Field of view 34x46 mm, Magnetic resonance, Hippocampus, Slice 10 of 38 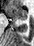 Anterior hippocampus: bounding box left=6, top=6, right=26, bottom=20.